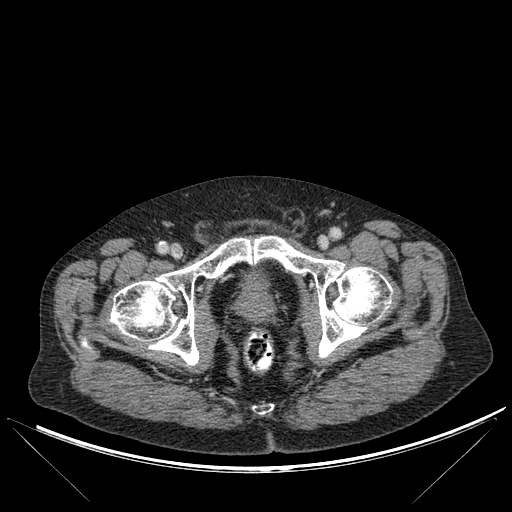 CT image | 512x512
3 bone regions are located at [81, 338, 90, 348], [253, 404, 273, 414], [109, 236, 392, 365].